Image width 328 mm. CT slice. Slice index 332. 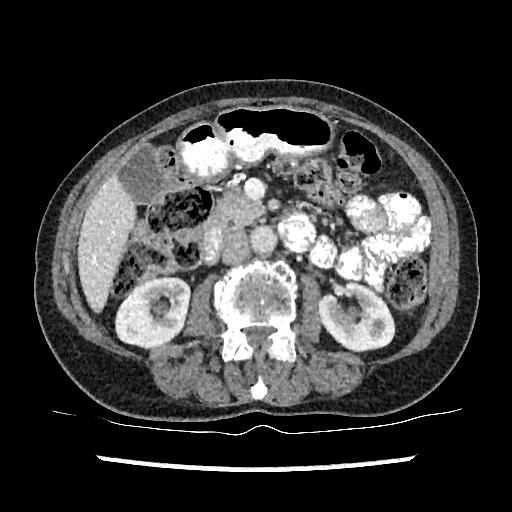
Annotated regions:
- kidney: l=116, t=279, r=189, b=346; l=320, t=284, r=393, b=350
- liver: l=78, t=177, r=136, b=311